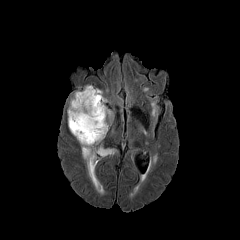
FLAIR MRI.
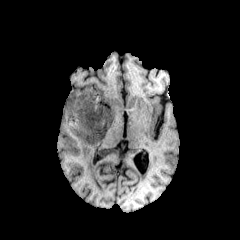
Same slice, T1-weighted MR image.
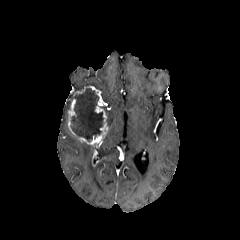
Post-contrast T1-weighted MRI of the same slice.
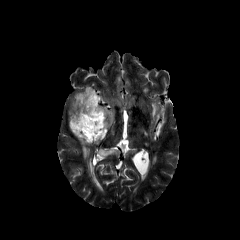
T2-weighted MR image.
<segmentation>
  <non-enhancing_tumor_core>(66, 89, 103, 141), (98, 105, 110, 123)</non-enhancing_tumor_core>
  <edema>(107, 111, 113, 125), (80, 142, 92, 161), (97, 147, 119, 156)</edema>
  <enhancing_tumor>(68, 85, 107, 164)</enhancing_tumor>
</segmentation>